MR image; 35x49 px
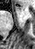

<segmentation>
  <anterior_hippocampus>{"x1": 15, "y1": 6, "x2": 21, "y2": 13}</anterior_hippocampus>
</segmentation>